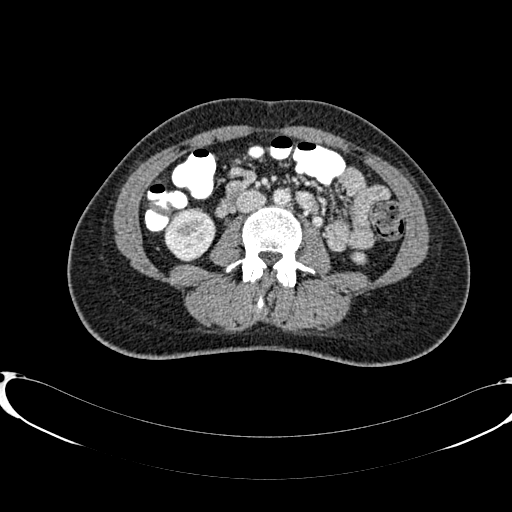

Image size 512x512; Abdomen; Computed tomography

The kidney appears at region(166, 212, 213, 259).